Slice 69 of 155 | Head | Image size 240x240
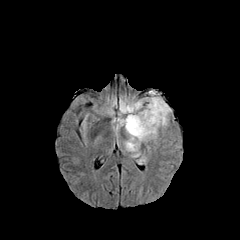
FLAIR magnetic resonance.
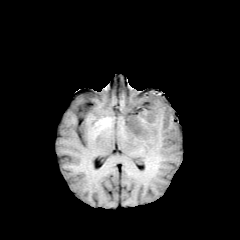
T1-weighted magnetic resonance.
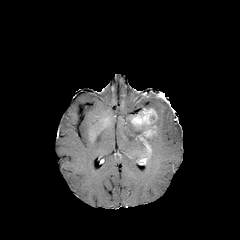
Post-contrast T1-weighted magnetic resonance.
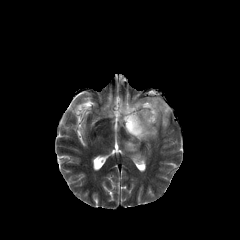
T2-weighted magnetic resonance of the same slice.
Non-enhancing tumor core: (128,107,156,138).
Enhancing tumor: (131,109,154,125), (138,156,148,164).
Edema: (112,90,172,157).